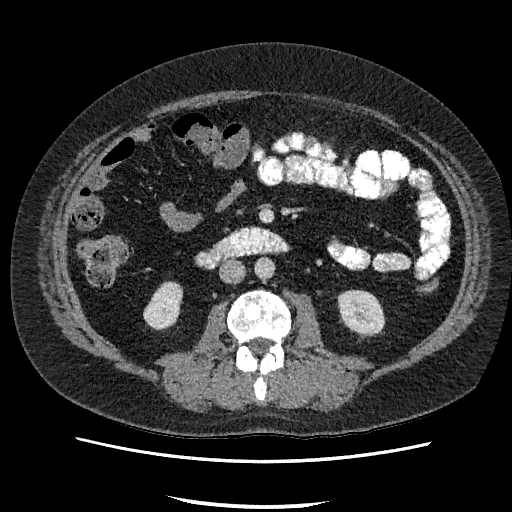 CT, Abdomen
2 kidney regions are located at 145:283:180:327, 339:291:383:332.